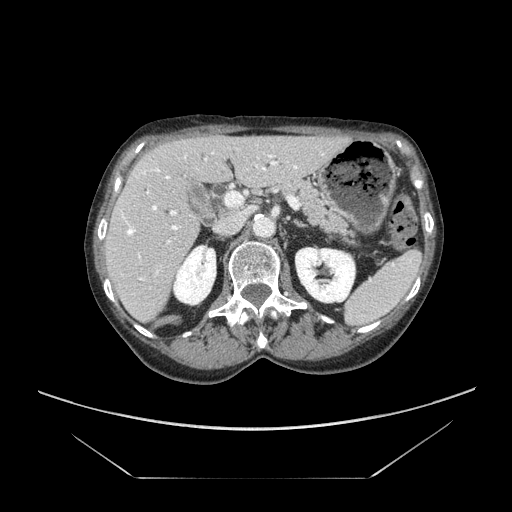
CT image
<segmentation>
  <pancreas>272, 179, 363, 252</pancreas>
</segmentation>